MR image

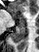

2 anterior hippocampus regions are located at bbox(12, 14, 14, 17); bbox(18, 15, 26, 21). The posterior hippocampus appears at bbox(11, 22, 26, 43).